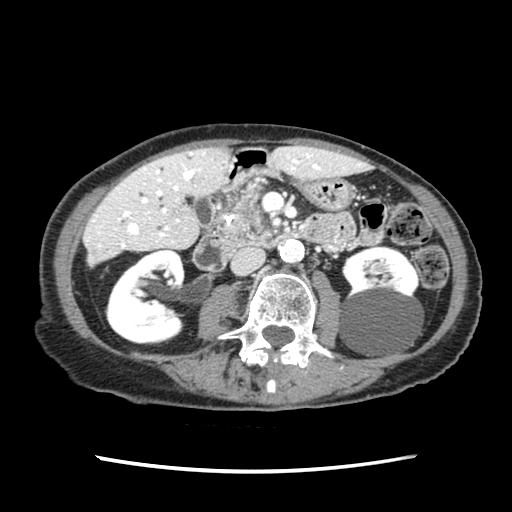

CT slice. 512x512. Pancreatic tumor: left=239, top=198, right=253, bottom=225.
Pancreas: left=218, top=187, right=269, bottom=242.